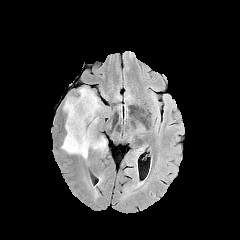
FLAIR MR.
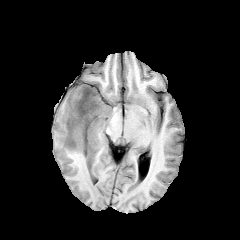
T1-weighted MR image.
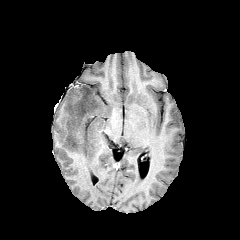
Same slice, post-contrast T1-weighted magnetic resonance.
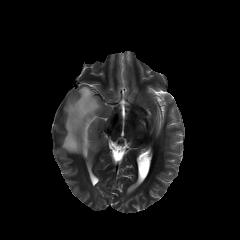
T2-weighted MR.
Brain
Findings:
- non-enhancing tumor core: <box>74,88,94,124</box>
- edema: <box>61,86,106,159</box>